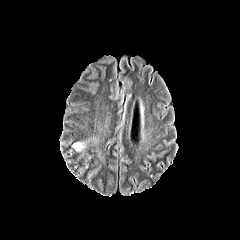
FLAIR magnetic resonance.
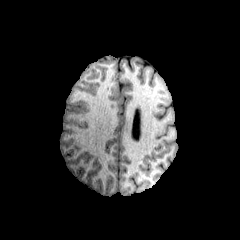
T1-weighted MR image.
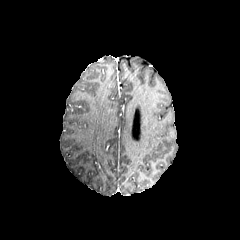
Post-contrast T1-weighted MRI.
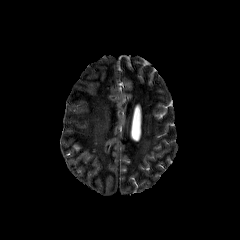
T2-weighted magnetic resonance.
Brain
Edema: [72,142,87,151].